Slice index 74. CT.
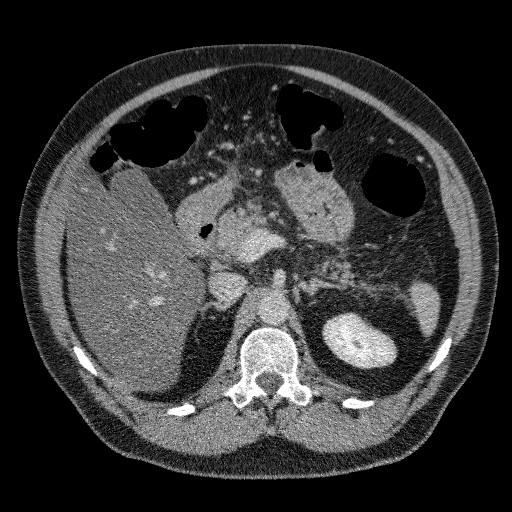 <segmentation>
  <liver>l=67, t=171, r=204, b=390</liver>
  <kidney>l=324, t=314, r=394, b=366</kidney>
</segmentation>